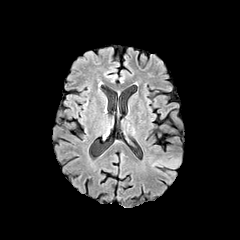
FLAIR MR image.
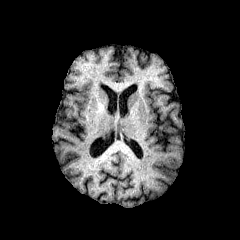
Same slice, T1-weighted MR.
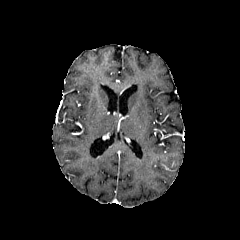
Post-contrast T1-weighted MR.
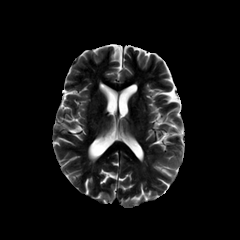
T2-weighted MRI.
Head.
Edema at x1=147 y1=154 x2=181 y2=177.